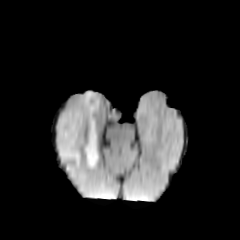
FLAIR magnetic resonance.
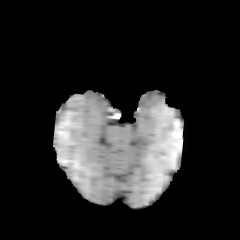
T1-weighted MRI of the same slice.
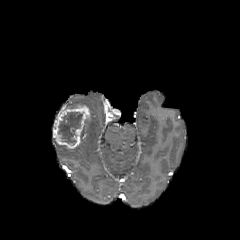
Post-contrast T1-weighted MR of the same slice.
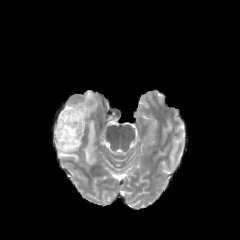
Same slice, T2-weighted MR.
Brain.
Enhancing tumor: bounding box {"x1": 52, "y1": 105, "x2": 90, "y2": 148}.
Non-enhancing tumor core: bounding box {"x1": 58, "y1": 112, "x2": 82, "y2": 143}.
Edema: bounding box {"x1": 67, "y1": 91, "x2": 97, "y2": 166}, {"x1": 56, "y1": 142, "x2": 81, "y2": 163}.